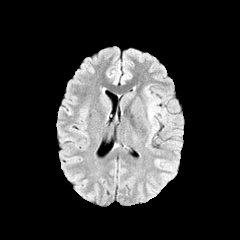
FLAIR MR.
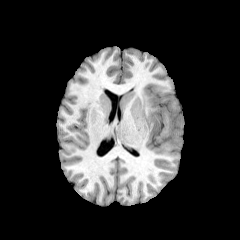
T1-weighted magnetic resonance.
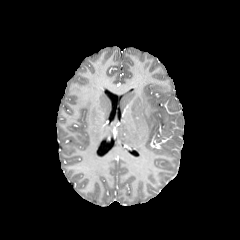
Post-contrast T1-weighted MR.
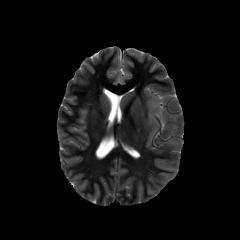
T2-weighted MR of the same slice.
240x240 px
edema: rect(147, 91, 166, 123)